FLAIR MRI.
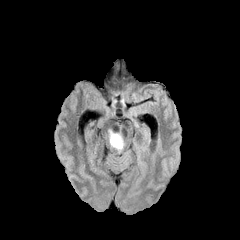
T1-weighted magnetic resonance.
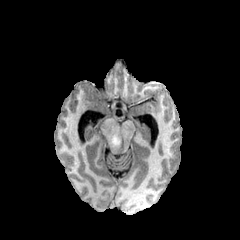
Post-contrast T1-weighted magnetic resonance.
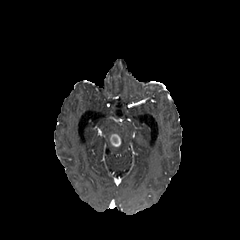
T2-weighted MR.
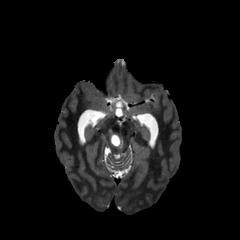
Edema: bounding box (left=111, top=132, right=123, bottom=149).
Enhancing tumor: bounding box (left=109, top=133, right=121, bottom=147).